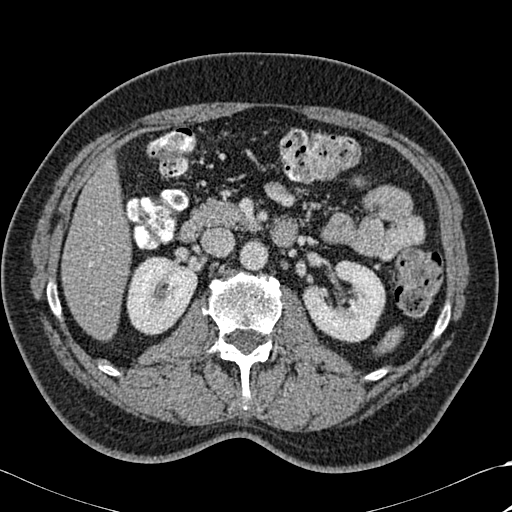
512x512 | Liver | CT image
Kidney at [127, 258, 196, 333], [304, 261, 384, 341].
Liver at [62, 167, 130, 339].
Bone at [367, 371, 381, 379], [101, 365, 118, 375], [435, 319, 447, 335], [203, 273, 281, 409], [47, 283, 60, 315].